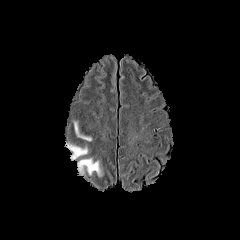
FLAIR MR.
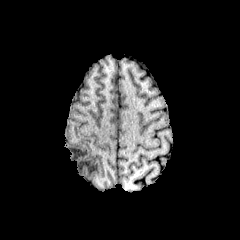
T1-weighted magnetic resonance.
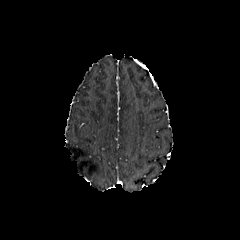
Post-contrast T1-weighted MR of the same slice.
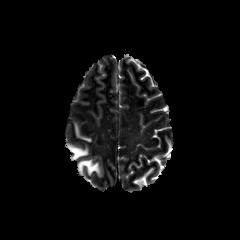
T2-weighted magnetic resonance.
3 edema regions are bounded by [x1=64, y1=142, x2=87, y2=160], [x1=72, y1=121, x2=92, y2=141], [x1=77, y1=158, x2=100, y2=175].